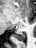 MR | Hippocampus

Annotated regions:
* posterior hippocampus: <box>14,33,25,40</box>